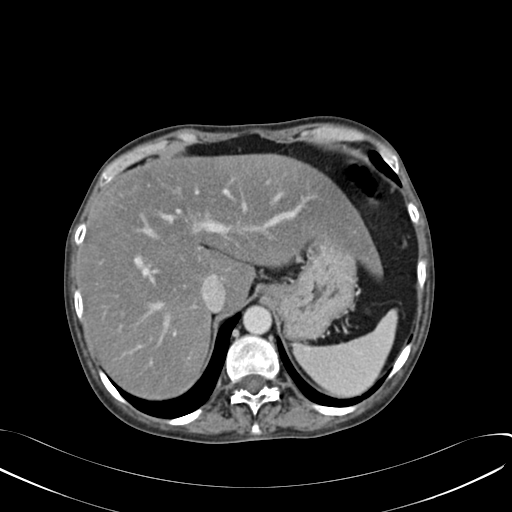

CT image; Image size 512x512
The liver is at bbox=[80, 153, 382, 398].